FLAIR MR.
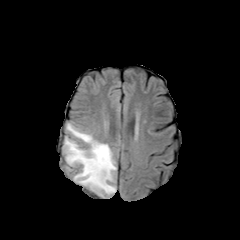
T1-weighted MR.
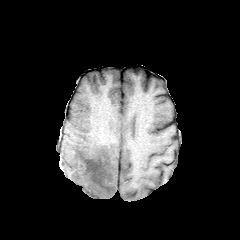
Post-contrast T1-weighted magnetic resonance.
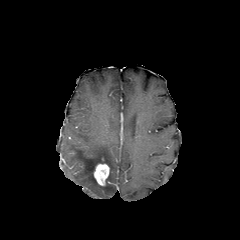
T2-weighted MR image.
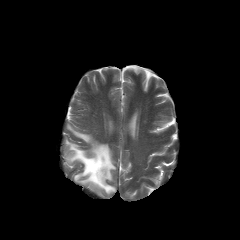
Head; Image size 240x240
Non-enhancing tumor core at {"x1": 84, "y1": 157, "x2": 111, "y2": 183}, {"x1": 100, "y1": 184, "x2": 113, "y2": 191}.
Enhancing tumor at {"x1": 93, "y1": 164, "x2": 109, "y2": 185}.
Edema at {"x1": 63, "y1": 122, "x2": 116, "y2": 197}.